Slice 86 of 155
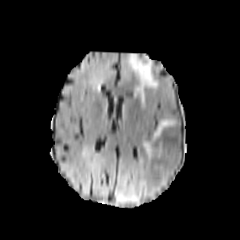
FLAIR MR.
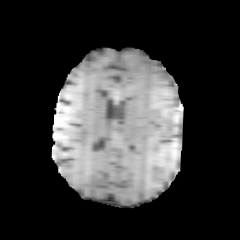
T1-weighted MR.
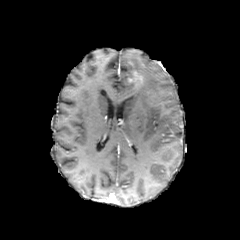
Same slice, post-contrast T1-weighted MR.
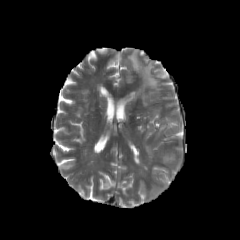
T2-weighted MRI.
Edema: bounding box x1=141 y1=140 x2=163 y2=155, x1=126 y1=51 x2=161 y2=107, x1=143 y1=119 x2=175 y2=137.
Enhancing tumor: bounding box x1=129 y1=74 x2=143 y2=84.